Head
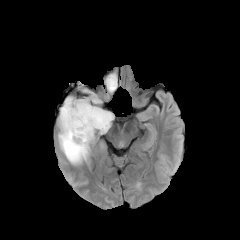
FLAIR magnetic resonance.
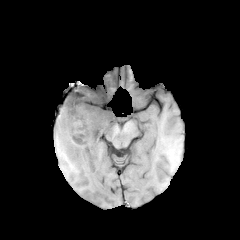
T1-weighted magnetic resonance.
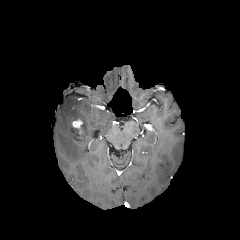
Post-contrast T1-weighted MR.
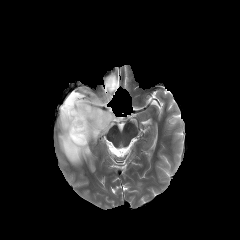
Same slice, T2-weighted magnetic resonance.
4 edema regions are located at bbox=[58, 96, 97, 164]; bbox=[83, 89, 96, 101]; bbox=[105, 74, 117, 92]; bbox=[86, 111, 113, 135]. The non-enhancing tumor core is bounded by bbox=[67, 96, 106, 141]. The enhancing tumor is bounded by bbox=[72, 118, 82, 133].